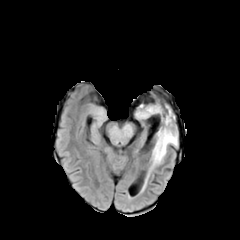
FLAIR MR.
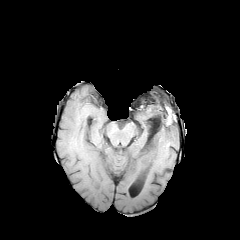
T1-weighted MRI.
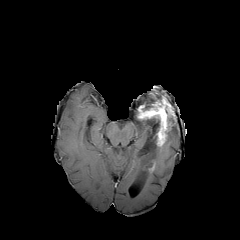
Post-contrast T1-weighted MRI.
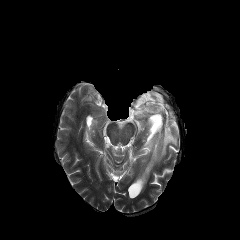
T2-weighted MR of the same slice.
240x240 px
The edema appears at rect(148, 119, 178, 174). The non-enhancing tumor core lies within rect(168, 115, 175, 131). The enhancing tumor lies within rect(137, 100, 173, 146).